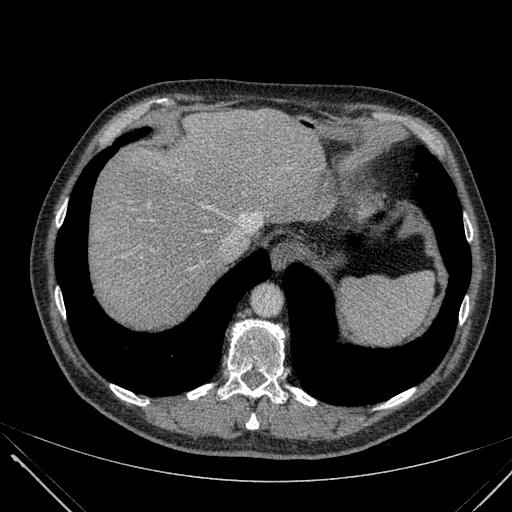
CT
The liver is located at [x1=89, y1=108, x2=326, y2=329].